Head.
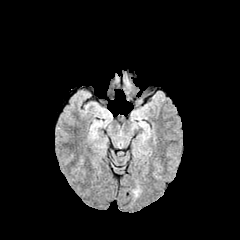
FLAIR MR.
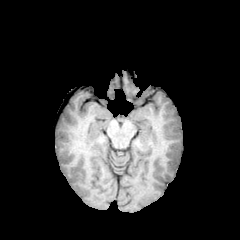
T1-weighted magnetic resonance.
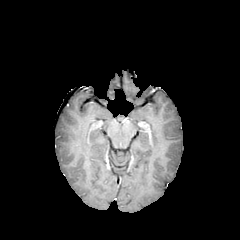
Post-contrast T1-weighted MR.
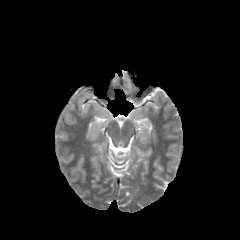
T2-weighted MR image of the same slice.
{"edema": ["l=99, t=110, r=109, b=119", "l=133, t=112, r=141, b=121"]}